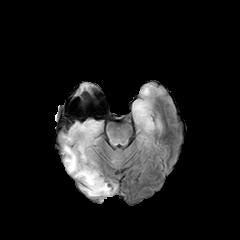
FLAIR magnetic resonance.
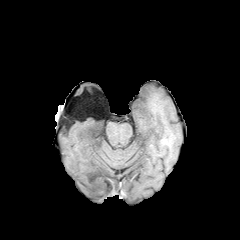
T1-weighted magnetic resonance of the same slice.
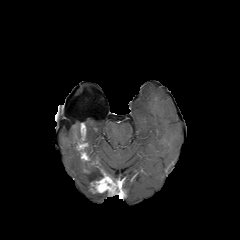
Post-contrast T1-weighted MR.
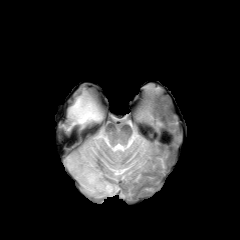
Same slice, T2-weighted magnetic resonance.
<segmentation>
  <edema>bbox=[63, 143, 107, 197]; bbox=[62, 119, 100, 160]; bbox=[134, 103, 152, 125]</edema>
  <enhancing_tumor>bbox=[78, 142, 89, 160]; bbox=[90, 175, 118, 193]</enhancing_tumor>
  <non-enhancing_tumor_core>bbox=[92, 168, 121, 189]; bbox=[74, 124, 89, 148]</non-enhancing_tumor_core>
</segmentation>